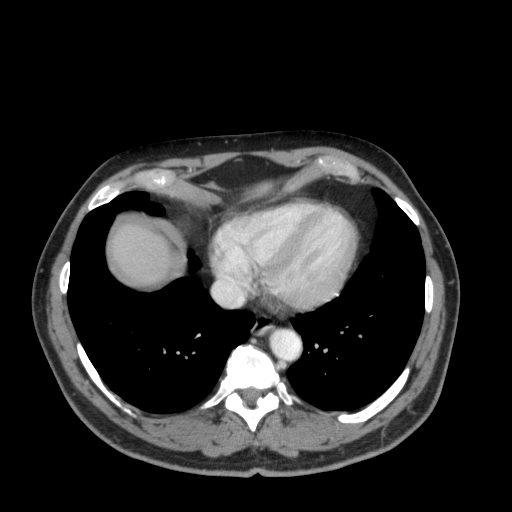
CT, Image size 512x512
liver: rect(113, 225, 170, 283); rect(253, 182, 268, 196)